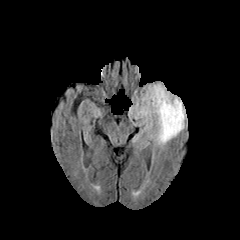
FLAIR MR image.
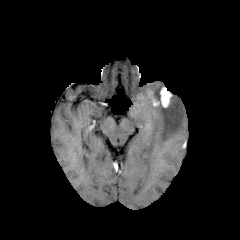
Same slice, T1-weighted MRI.
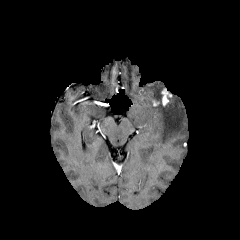
Post-contrast T1-weighted MR image.
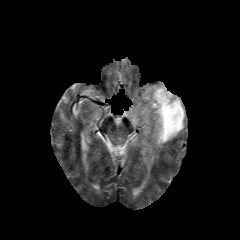
Same slice, T2-weighted MR.
The edema is located at x1=128 y1=83 x2=187 y2=147. The enhancing tumor is bounded by x1=161 y1=87 x2=172 y2=105.